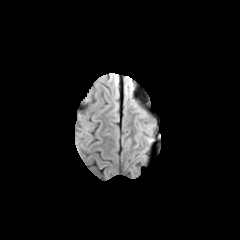
FLAIR magnetic resonance.
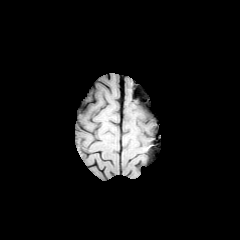
Same slice, T1-weighted magnetic resonance.
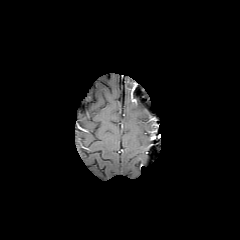
Post-contrast T1-weighted MRI.
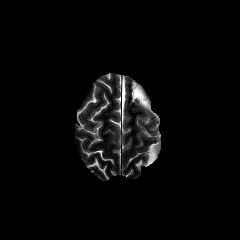
T2-weighted MRI.
Edema = rect(140, 126, 152, 135).